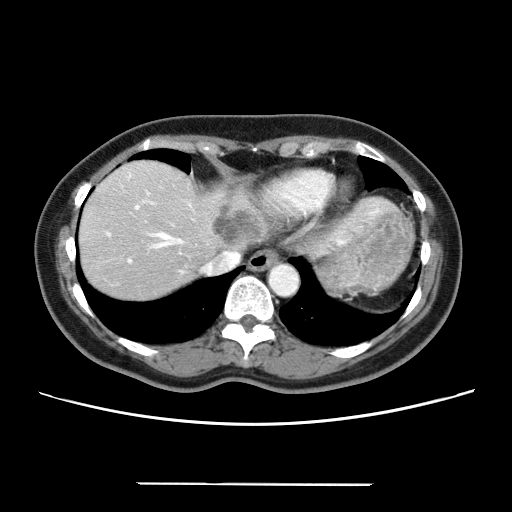

CT scan slice

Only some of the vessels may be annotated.
liver tumor: bbox=[215, 206, 259, 246] | hepatic vessel: bbox=[225, 252, 228, 253]; bbox=[136, 206, 138, 207]; bbox=[128, 259, 130, 261]; bbox=[156, 233, 179, 246]